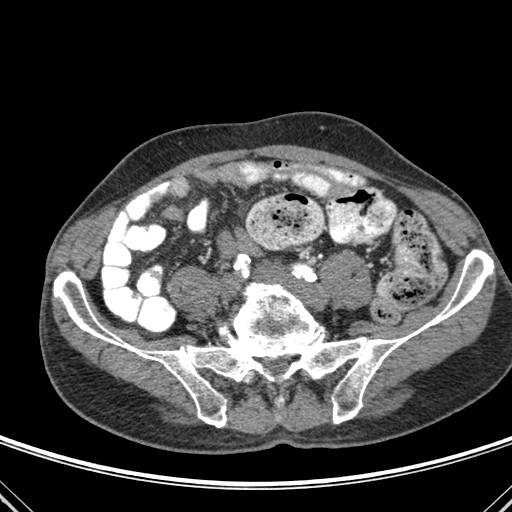
CT scan slice
<segmentation>
  <bone>x1=53 y1=249 x2=493 y2=427</bone>
</segmentation>